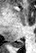
MRI.
{"posterior_hippocampus": ["(x1=13, y1=41, x2=23, y2=47)"]}